Image width 240 mm
FLAIR MRI.
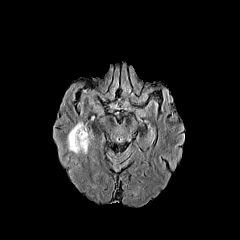
T1-weighted MR image.
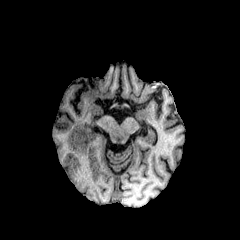
Post-contrast T1-weighted MRI.
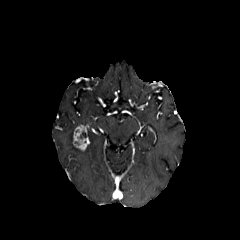
T2-weighted MR image.
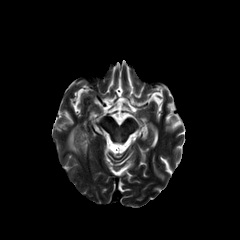
Edema at [x1=67, y1=126, x2=86, y2=156].
Enhancing tumor at [x1=72, y1=124, x2=89, y2=150].